Slice 110 of 155; Brain; Image size 240x240
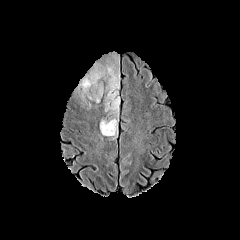
FLAIR MRI.
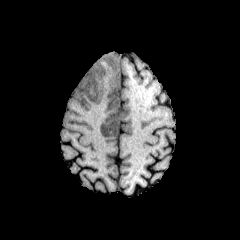
Same slice, T1-weighted MR image.
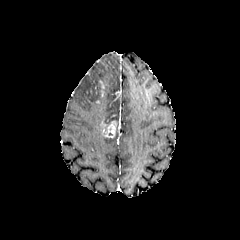
Same slice, post-contrast T1-weighted MR image.
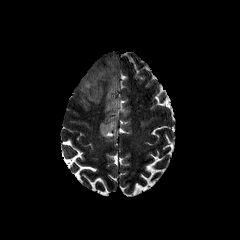
T2-weighted magnetic resonance of the same slice.
{"enhancing_tumor": ["bbox(100, 121, 116, 137)"], "edema": ["bbox(105, 66, 120, 113)", "bbox(81, 66, 105, 101)"]}